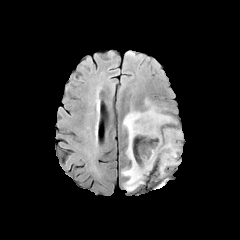
FLAIR MR.
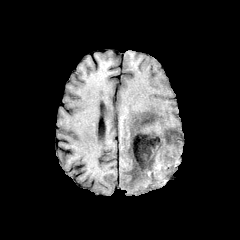
T1-weighted MR.
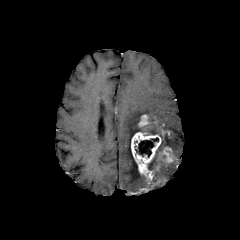
Same slice, post-contrast T1-weighted MR image.
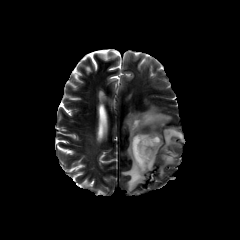
T2-weighted magnetic resonance of the same slice.
Head.
Enhancing tumor: [x1=138, y1=114, x2=148, y2=126], [x1=131, y1=132, x2=161, y2=178], [x1=162, y1=148, x2=173, y2=162].
Non-enhancing tumor core: [x1=138, y1=114, x2=176, y2=142], [x1=134, y1=137, x2=158, y2=157].
Edema: [x1=121, y1=106, x2=171, y2=191], [x1=147, y1=128, x2=182, y2=169], [x1=159, y1=161, x2=169, y2=175].